Abdomen | Slice 133/244 | CT slice
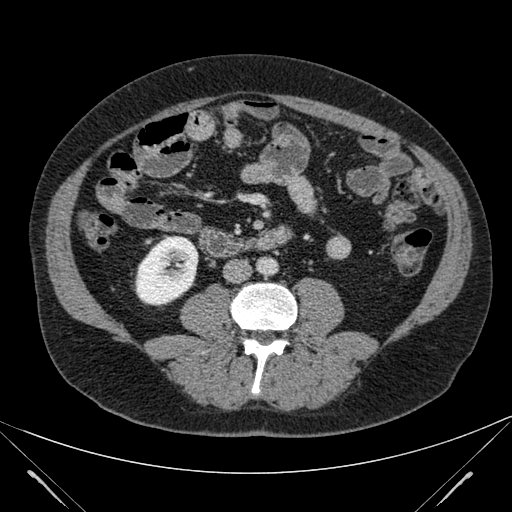

<segmentation>
  <kidney>left=136, top=236, right=197, bottom=304</kidney>
</segmentation>